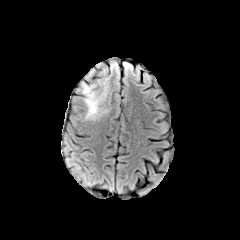
FLAIR MR image.
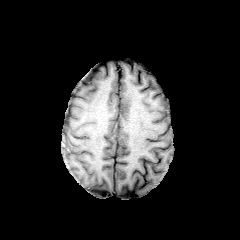
T1-weighted magnetic resonance.
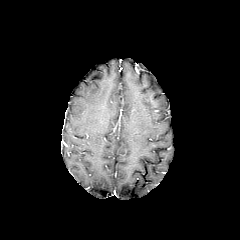
Post-contrast T1-weighted MR image of the same slice.
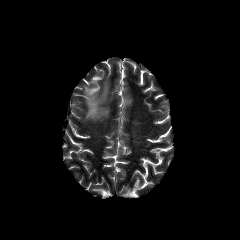
T2-weighted MRI.
Head
Edema: 82,83,107,120.